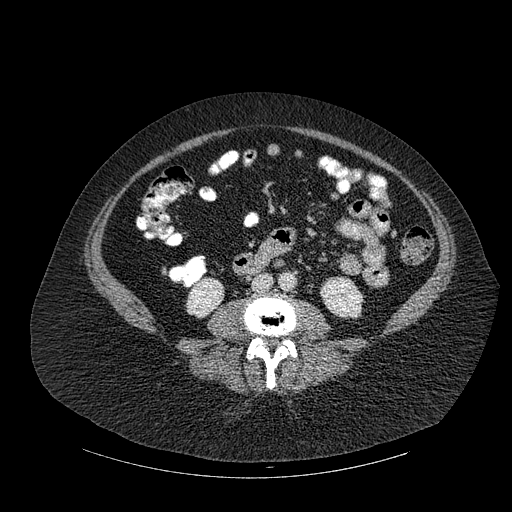

CT image
{
  "bone": [
    "(x1=244, y1=296, x2=296, y2=388)"
  ],
  "kidney": [
    "(x1=320, y1=278, x2=362, y2=316)",
    "(x1=187, y1=278, x2=223, y2=317)"
  ]
}